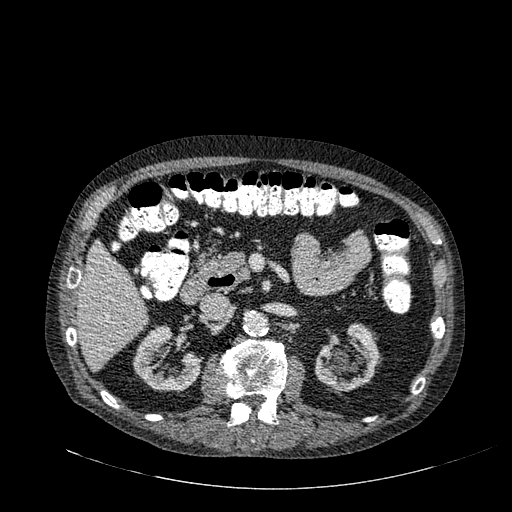
512x512; CT
- kidney: 133,325,201,392; 315,323,380,393
- liver: 80,239,146,371